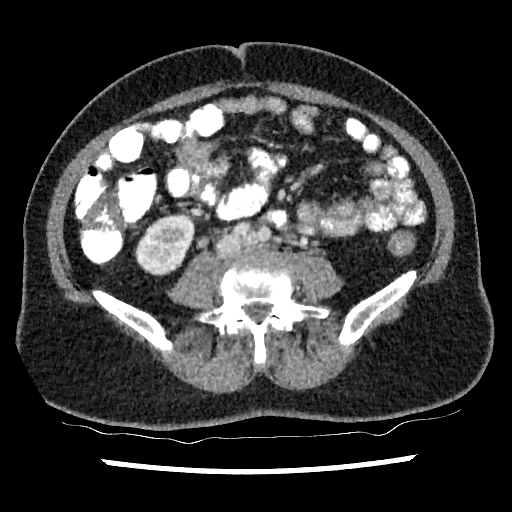 CT scan slice, Abdomen
Kidney = (x1=137, y1=216, x2=193, y2=273).